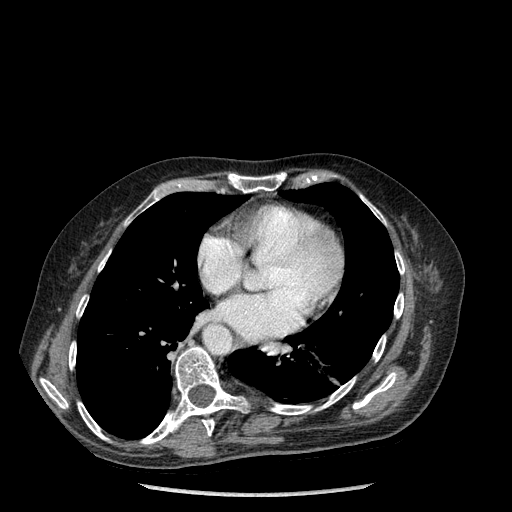

Thorax | CT

Lung: bounding box bbox(228, 182, 399, 403); bbox(76, 192, 246, 439).
Bone: bounding box bbox(40, 378, 68, 408); bbox(360, 194, 385, 224); bbox(69, 341, 76, 369); bbox(373, 335, 385, 362); bbox(228, 172, 286, 192); bbox(140, 345, 248, 444); bbox(77, 402, 108, 440); bbox(271, 377, 355, 414); bbox(98, 250, 110, 271); bbox(76, 295, 88, 317); bbox(124, 190, 160, 225); bbox(395, 251, 404, 274); bbox(394, 293, 403, 318); bbox(353, 372, 396, 409).